FLAIR magnetic resonance.
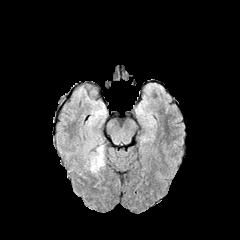
T1-weighted magnetic resonance.
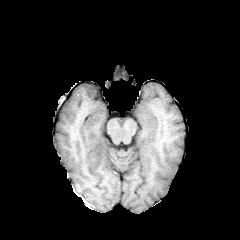
Post-contrast T1-weighted magnetic resonance.
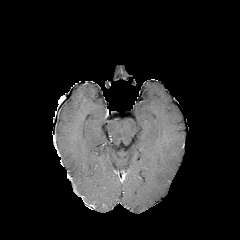
T2-weighted MRI.
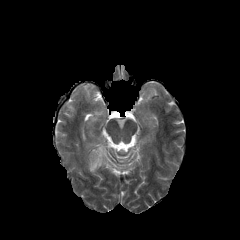
edema: (left=83, top=141, right=105, bottom=174)